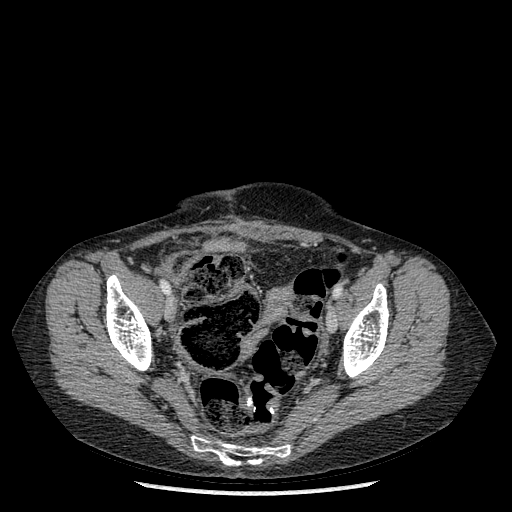 CT slice
Bone at box(343, 283, 388, 377); box(106, 275, 152, 370); box(191, 435, 290, 465).